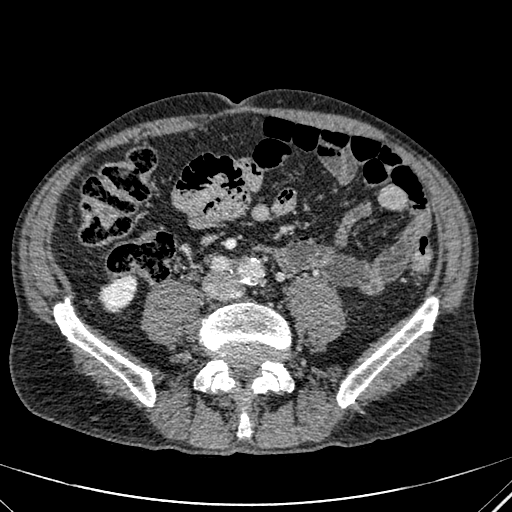 CT | Abdomen
Annotated regions:
• kidney: x1=102, y1=277, x2=135, y2=310